CT, Liver, Field of view 438x438 mm 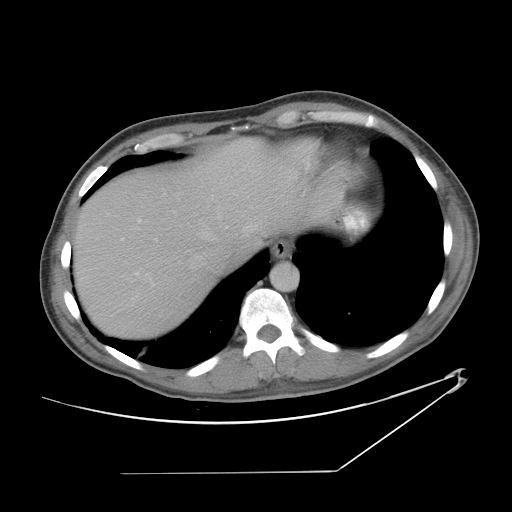

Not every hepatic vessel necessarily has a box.
Hepatic vessel at [155,239,157,240], [136,273,138,275], [164,190,165,194], [249,225,257,229], [138,220,140,222], [244,228,245,230], [201,230,209,238].